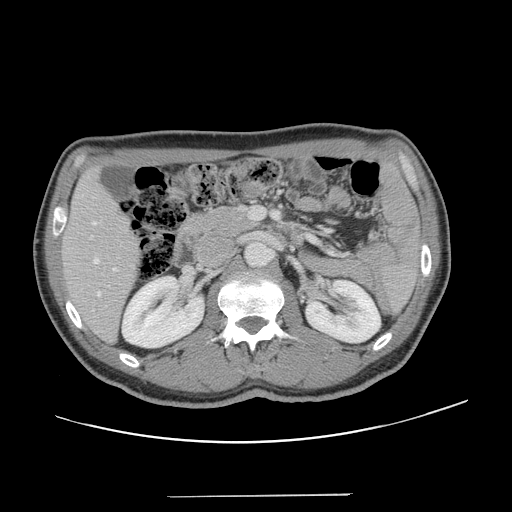 Image size 512x512, CT, Abdomen
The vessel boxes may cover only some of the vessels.
* hepatic vessel: box=[97, 292, 100, 296]; box=[92, 221, 96, 224]; box=[90, 236, 92, 238]; box=[113, 267, 116, 271]; box=[94, 258, 98, 263]